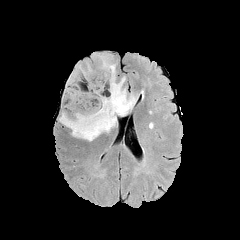
FLAIR MRI.
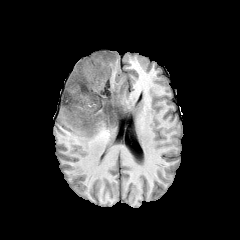
T1-weighted magnetic resonance.
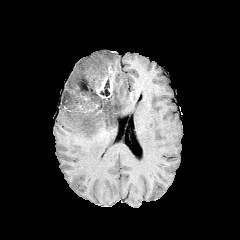
Post-contrast T1-weighted MR image.
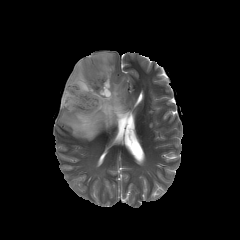
T2-weighted magnetic resonance of the same slice.
<segmentation>
  <non-enhancing_tumor_core>(96, 68, 123, 116)</non-enhancing_tumor_core>
  <enhancing_tumor>(97, 76, 109, 99)</enhancing_tumor>
  <edema>(68, 53, 138, 113), (59, 94, 123, 141)</edema>
</segmentation>